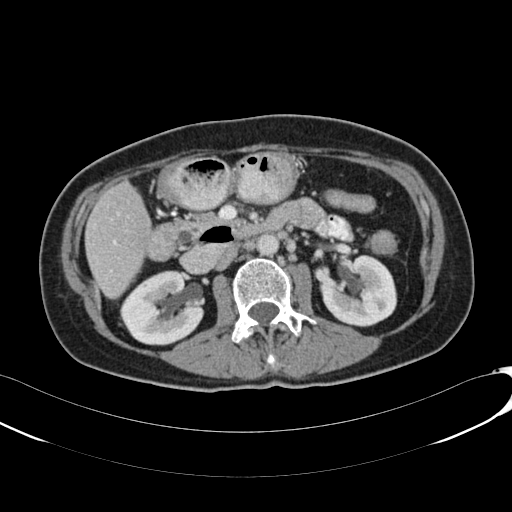

CT scan slice; 512x512 px

liver:
  - (left=85, top=182, right=149, bottom=298)
kidney:
  - (left=322, top=256, right=395, bottom=325)
  - (left=122, top=272, right=202, bottom=343)